512x512 px. CT image.

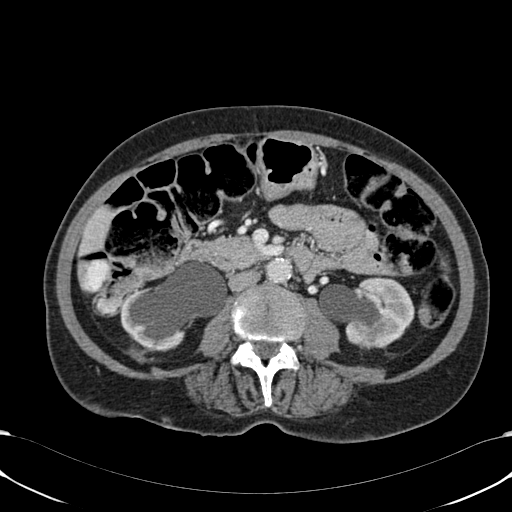
kidney: (left=346, top=278, right=413, bottom=347), (left=119, top=288, right=227, bottom=349) | liver: (left=82, top=207, right=110, bottom=251)